Image size 512x512, CT image, Slice 396/677

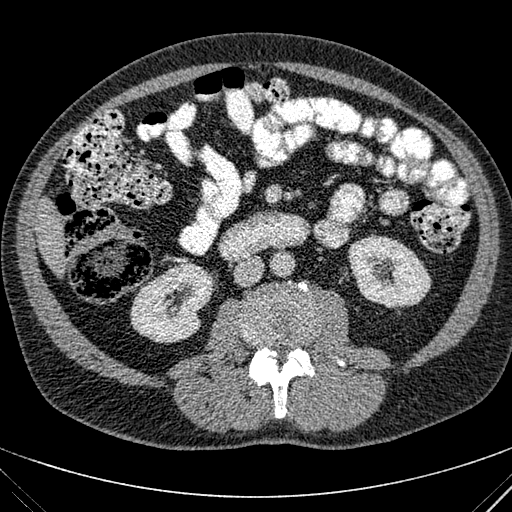

The liver lies within <box>36,197,63,274</box>. 2 kidney regions are located at <box>349,236,430,307</box>, <box>131,263,212,342</box>.